FLAIR magnetic resonance.
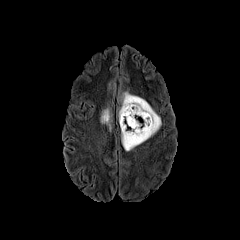
T1-weighted magnetic resonance.
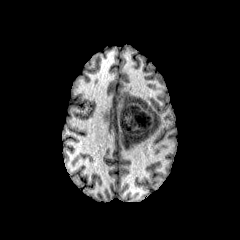
Post-contrast T1-weighted MR image.
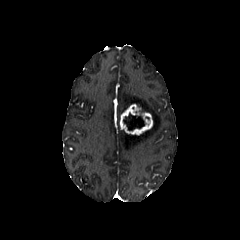
T2-weighted MR.
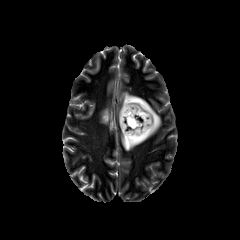
Head.
2 edema regions are located at left=117, top=92, right=162, bottom=151; left=100, top=108, right=109, bottom=125. The non-enhancing tumor core is at left=122, top=113, right=147, bottom=130. The enhancing tumor is bounded by left=119, top=104, right=154, bottom=135.